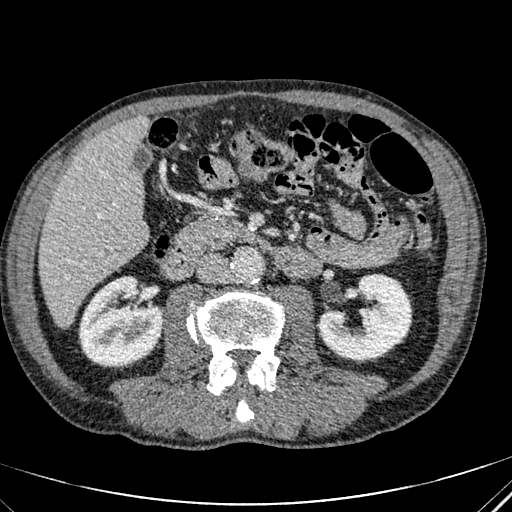
CT slice | Abdomen | Image size 512x512

{"kidney": ["(x1=319, y1=275, x2=410, y2=359)", "(x1=80, y1=277, x2=161, y2=365)"], "liver": ["(x1=39, y1=116, x2=147, y2=327)"]}